FLAIR MR.
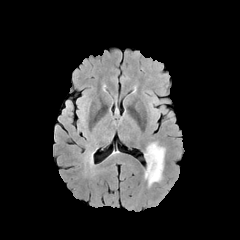
T1-weighted MR.
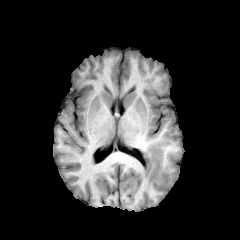
Post-contrast T1-weighted MR image.
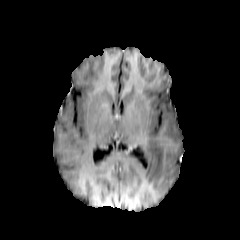
T2-weighted magnetic resonance.
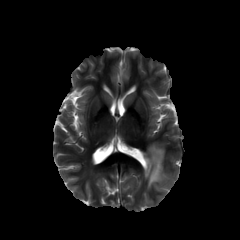
Brain
edema:
  - bbox=[144, 142, 165, 187]